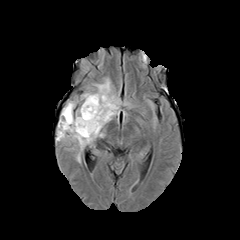
FLAIR MR.
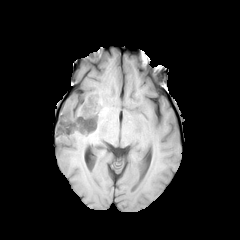
T1-weighted MR image of the same slice.
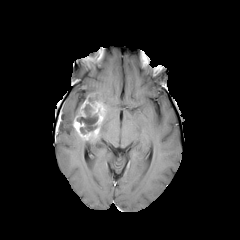
Post-contrast T1-weighted magnetic resonance.
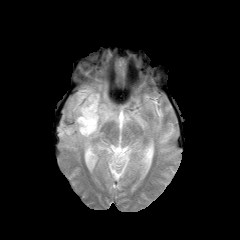
Same slice, T2-weighted magnetic resonance.
Brain; Image size 240x240
Enhancing tumor: bounding box <bbox>73, 100, 107, 137</bbox>.
Edema: bounding box <bbox>57, 78, 121, 162</bbox>.
Non-enhancing tumor core: bounding box <bbox>86, 94, 98, 102</bbox>, <bbox>77, 104, 97, 132</bbox>.